512x512 | Abdomen | CT slice
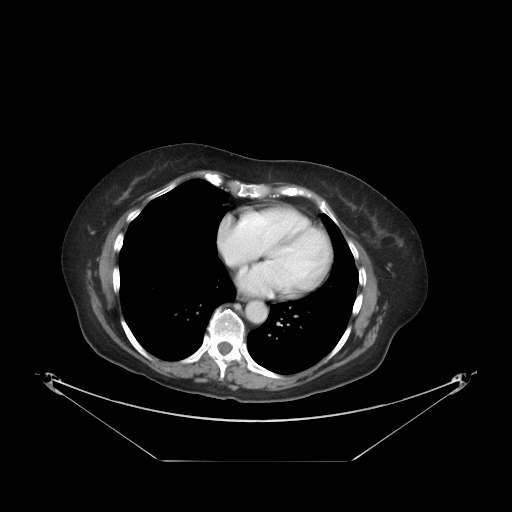
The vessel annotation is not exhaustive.
Hepatic vessel: box=[225, 256, 248, 264].